240x240 px, Brain
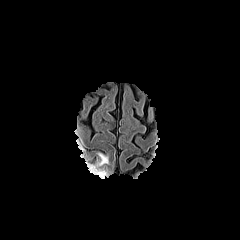
FLAIR MRI.
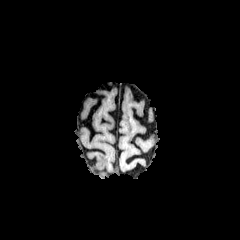
T1-weighted magnetic resonance.
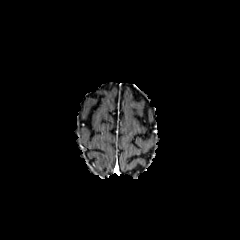
Post-contrast T1-weighted MR.
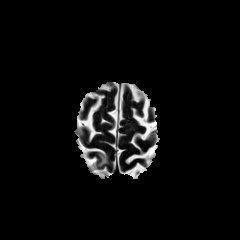
Same slice, T2-weighted MRI.
Edema — box=[96, 154, 107, 167].